MR. Medial temporal lobe.

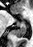
<segmentation>
  <posterior_hippocampus>region(14, 22, 26, 37)</posterior_hippocampus>
</segmentation>